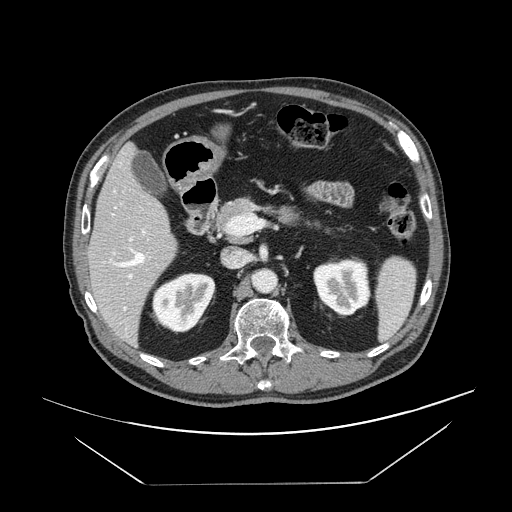

CT scan slice.
Pancreas: <box>213,196,334,234</box>.